Brain; Field of view 240x240 mm; Slice index 49
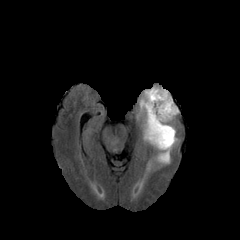
FLAIR MRI.
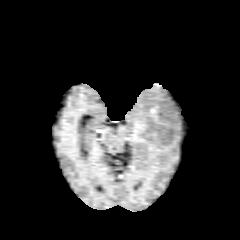
Same slice, T1-weighted magnetic resonance.
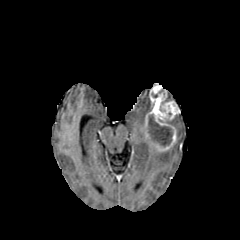
Same slice, post-contrast T1-weighted MR.
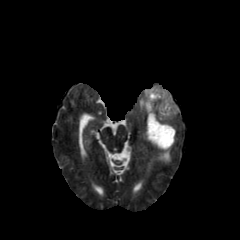
T2-weighted MR image of the same slice.
• edema: (155, 149, 171, 163), (137, 89, 150, 120)
• enhancing tumor: (144, 84, 179, 151)
• non-enhancing tumor core: (148, 115, 172, 146)